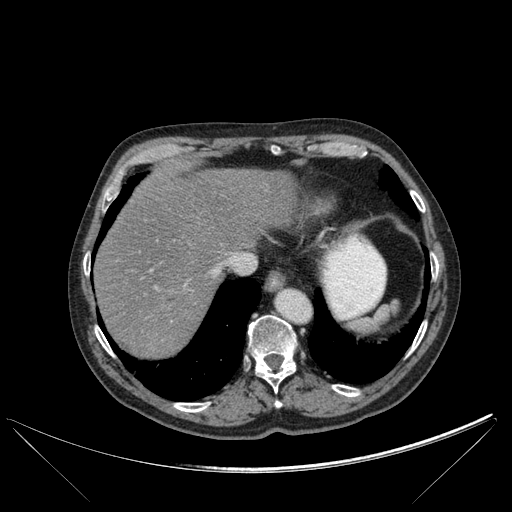

Abdomen; CT
lung: <bbox>308, 249, 430, 383</bbox>, <bbox>94, 174, 143, 254</bbox>, <bbox>379, 165, 418, 219</bbox>, <bbox>98, 278, 260, 400</bbox> | liver: <bbox>94, 169, 296, 358</bbox> | bone: <bbox>410, 321, 426, 351</bbox>, <bbox>83, 257, 89, 274</bbox>, <bbox>248, 315, 296, 392</bbox>, <bbox>431, 256, 438, 277</bbox>, <bbox>104, 189, 113, 199</bbox>, <bbox>410, 190, 424, 211</bbox>, <bbox>95, 326, 113, 355</bbox>, <bbox>332, 384, 359, 396</bbox>, <bbox>174, 403, 208, 412</bbox>